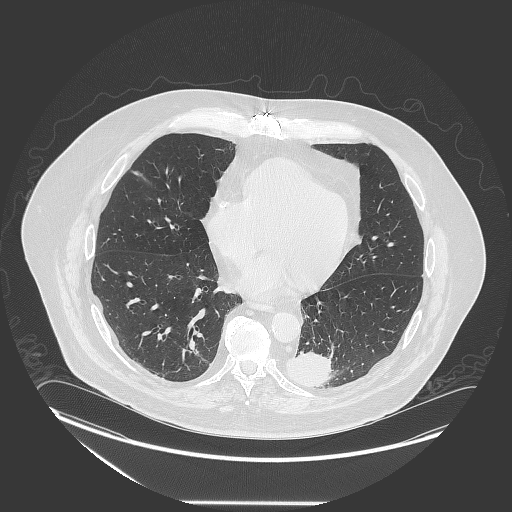

CT slice.

The lung tumor is located at bbox(287, 339, 348, 388).